MR 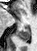
Posterior hippocampus at (left=17, top=29, right=29, bottom=40).